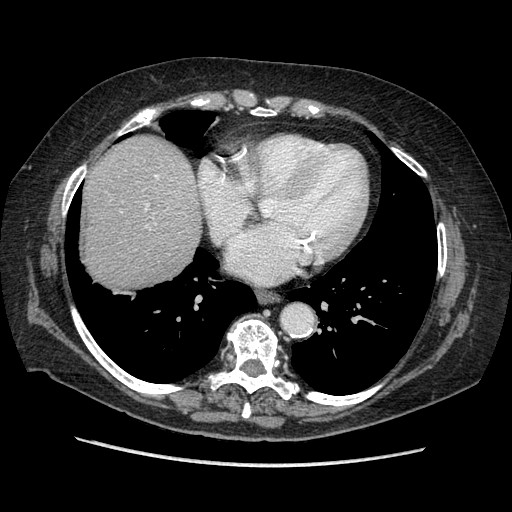 CT | Liver
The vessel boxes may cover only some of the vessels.
hepatic vessel: (x1=145, y1=205, x2=147, y2=208)